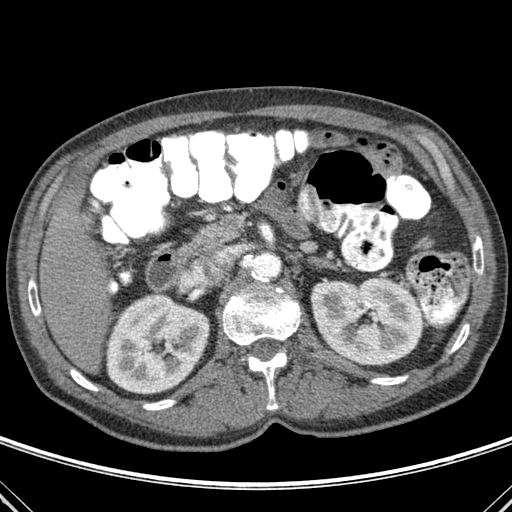

Computed tomography; Liver; 512x512 px

Segmented structures:
• liver: 39:186:110:369
• kidney: 108:295:208:392, 312:279:421:363
• bone: 260:224:269:234, 70:369:97:391, 246:349:290:409, 473:236:483:274, 451:324:469:352, 371:376:407:385, 223:271:300:346, 143:400:174:410, 28:279:40:315